Slice index 13; Hippocampus; Image size 38x53; Magnetic resonance

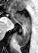

Annotated regions:
* anterior hippocampus: box=[14, 13, 14, 16]; box=[10, 9, 31, 24]
* posterior hippocampus: box=[15, 24, 31, 46]